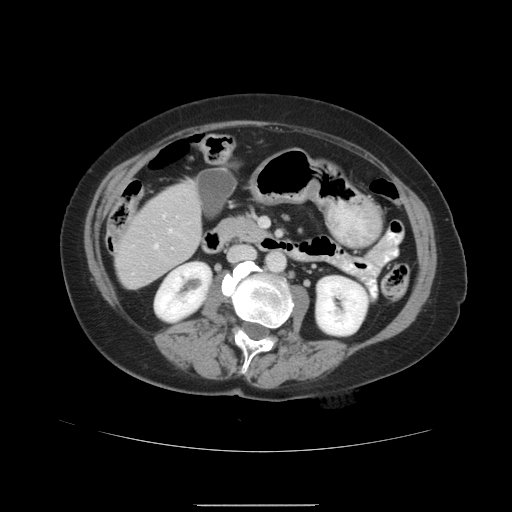
Abdomen | CT slice

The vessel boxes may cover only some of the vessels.
{"hepatic_vessel": ["left=155, top=244, right=159, bottom=248", "left=163, top=214, right=165, bottom=217", "left=169, top=229, right=172, bottom=232"]}